Hippocampus, Slice 6 of 35, MR 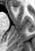 Anterior hippocampus = <box>13,7,16,11</box>.